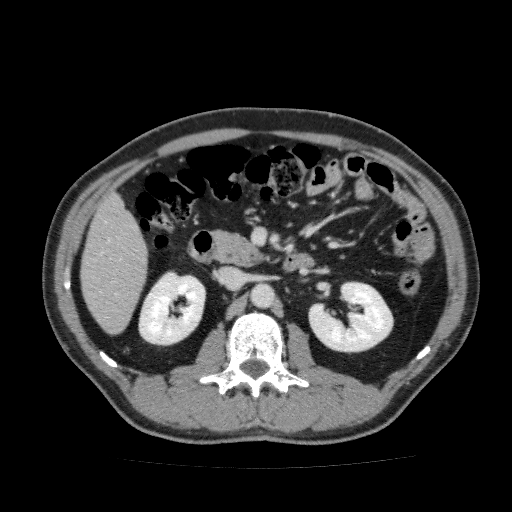
CT slice, Abdomen
The liver appears at x1=80, y1=192, x2=148, y2=334. 2 kidney regions are bounded by x1=309, y1=283, x2=392, y2=351; x1=139, y1=273, x2=204, y2=344.